Slice index 29 | CT slice 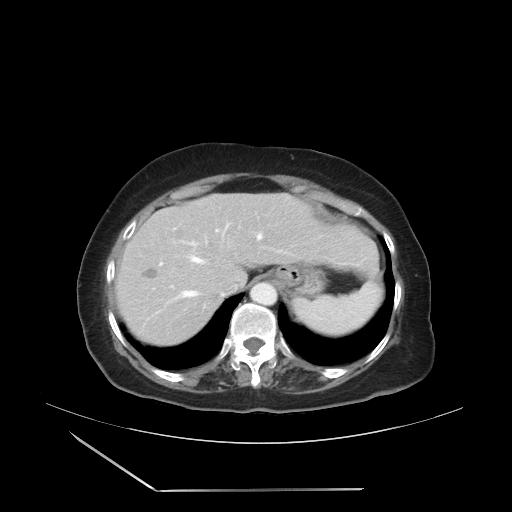 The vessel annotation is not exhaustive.
Top 15 of 16 hepatic vessel regions: bounding box region(173, 239, 176, 243); region(173, 227, 176, 229); region(275, 250, 289, 253); region(221, 292, 223, 295); region(222, 222, 229, 245); region(205, 234, 207, 244); region(253, 232, 262, 240); region(165, 296, 178, 306); region(180, 240, 207, 263); region(216, 229, 219, 231); region(156, 310, 161, 313); region(159, 263, 161, 265); region(170, 285, 173, 288); region(179, 290, 201, 297); region(227, 244, 229, 247).